Image width 34 mm | Medial temporal lobe | Magnetic resonance 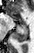
posterior_hippocampus:
  - (left=14, top=23, right=28, bottom=42)
anterior_hippocampus:
  - (left=13, top=17, right=15, bottom=20)
  - (left=19, top=20, right=23, bottom=20)